Slice index 40, CT image 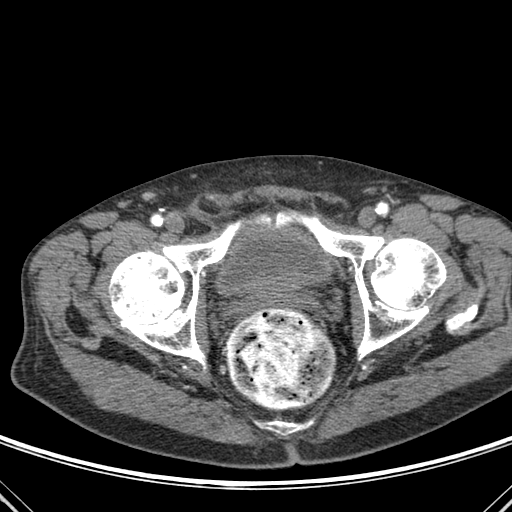
5 bone regions are located at bbox=[255, 215, 270, 225]; bbox=[109, 221, 242, 365]; bbox=[446, 304, 477, 331]; bbox=[276, 212, 446, 359]; bbox=[265, 421, 311, 434].